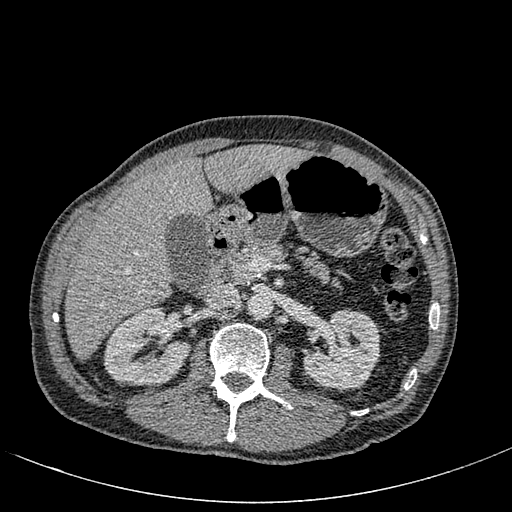
CT
The liver is bounded by {"x1": 66, "y1": 146, "x2": 305, "y2": 359}. 2 kidney regions are located at {"x1": 104, "y1": 308, "x2": 189, "y2": 384}, {"x1": 303, "y1": 310, "x2": 379, "y2": 389}.